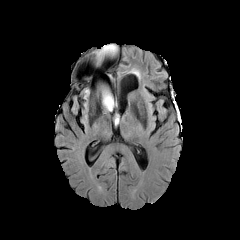
FLAIR MR image.
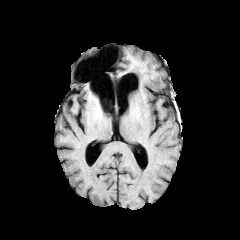
T1-weighted MRI of the same slice.
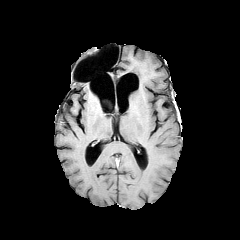
Post-contrast T1-weighted MR image of the same slice.
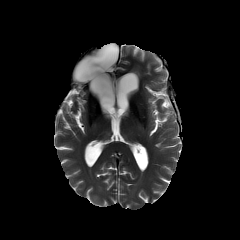
T2-weighted magnetic resonance.
Edema = region(98, 86, 114, 113); region(98, 44, 116, 55).